FLAIR MR image.
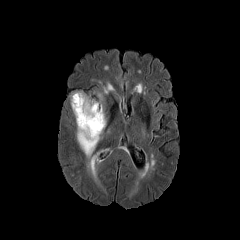
T1-weighted magnetic resonance.
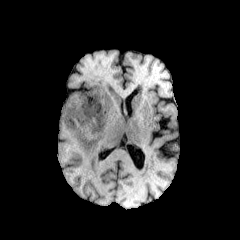
Post-contrast T1-weighted MR image.
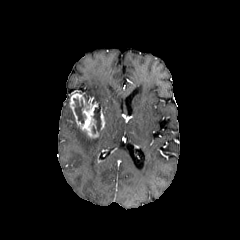
T2-weighted MR.
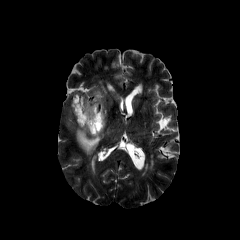
Brain | 240x240 px
non-enhancing_tumor_core:
  - box=[91, 105, 102, 134]
  - box=[73, 98, 84, 123]
enhancing_tumor:
  - box=[70, 92, 104, 138]
edema:
  - box=[76, 129, 100, 155]